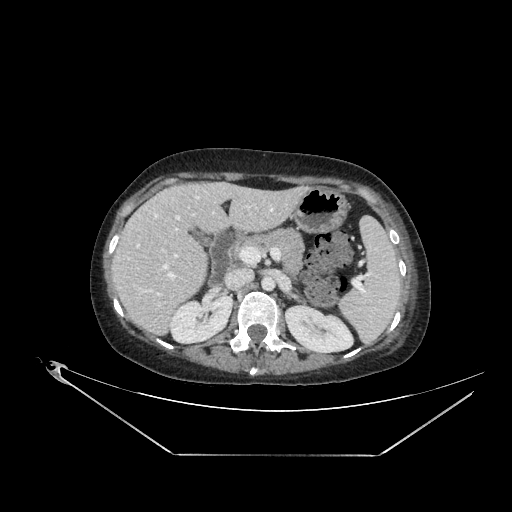
CT slice, 512x512 px
Annotated regions:
• liver: x1=112 y1=184 x2=307 y2=335
• kidney: x1=169 y1=296 x2=232 y2=342, x1=285 y1=306 x2=352 y2=352